CT
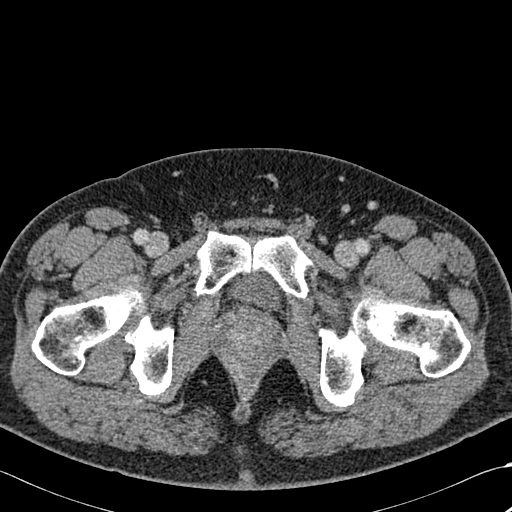
Segmented structures:
* bone: [196, 232, 312, 297], [320, 297, 470, 406], [32, 288, 143, 375], [125, 315, 173, 395]